Slice 90/155 | Field of view 240x240 mm
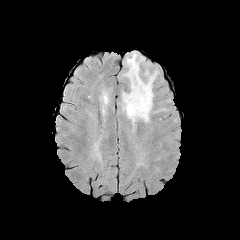
FLAIR MR image.
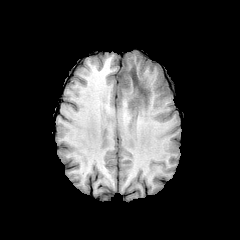
Same slice, T1-weighted magnetic resonance.
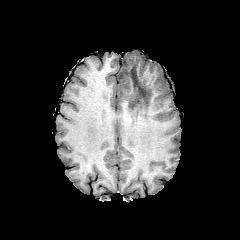
Same slice, post-contrast T1-weighted MR image.
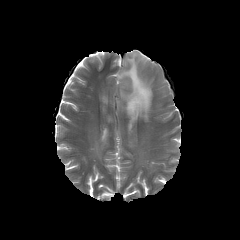
T2-weighted magnetic resonance.
{"edema": ["121 51 155 123"], "non-enhancing_tumor_core": ["131 70 145 95"]}